512x512 px; Slice 104/164; Liver; Field of view 422 mm wide, 1.50 mm slice spacing; CT slice 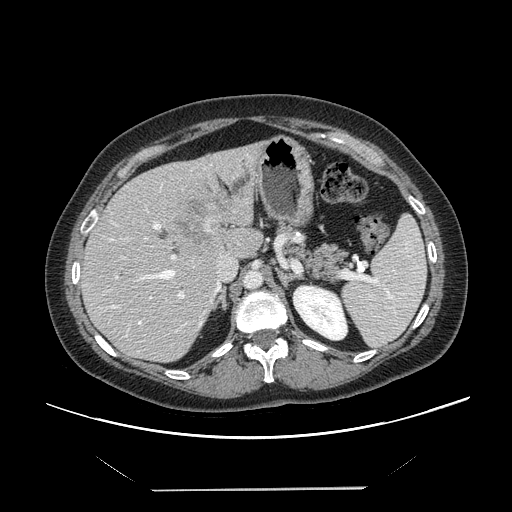 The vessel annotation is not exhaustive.
Findings:
• hepatic vessel: box=[177, 291, 184, 299]; box=[115, 276, 117, 277]; box=[152, 222, 160, 229]; box=[109, 305, 118, 308]; box=[214, 253, 235, 283]; box=[171, 255, 176, 259]; box=[145, 237, 147, 238]; box=[138, 321, 140, 324]; box=[123, 257, 124, 258]; box=[138, 268, 175, 280]; box=[108, 238, 114, 240]
• liver tumor: box=[171, 189, 221, 248]